Liver. Computed tomography. 512x512 px.
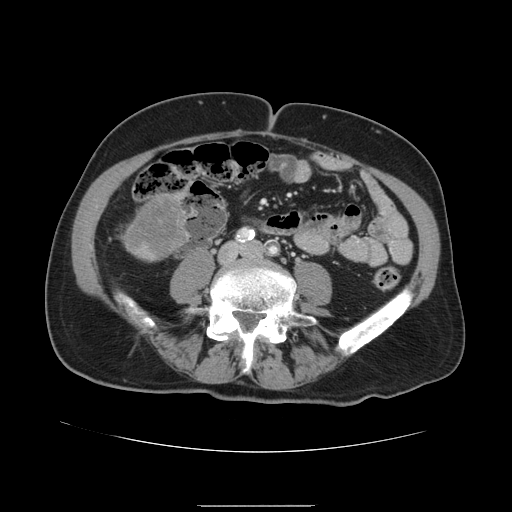 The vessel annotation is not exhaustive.
Liver tumor — left=127, top=196, right=184, bottom=256.